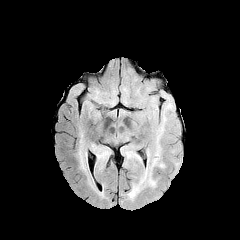
FLAIR MR image.
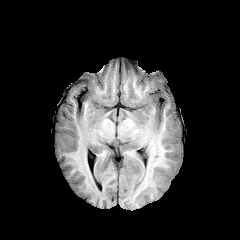
T1-weighted MRI.
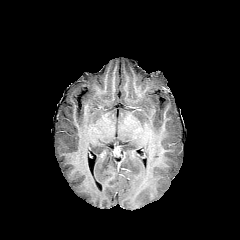
Same slice, post-contrast T1-weighted MR image.
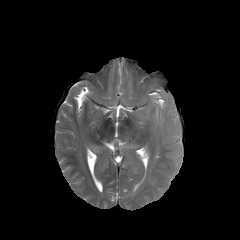
T2-weighted magnetic resonance.
240x240 px
* edema: 91 144 105 165